Field of view 360x360 mm, Computed tomography
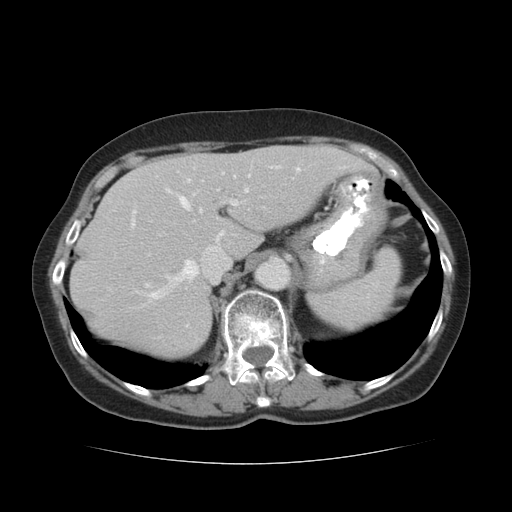

Bone at box(429, 309, 442, 340); box(422, 208, 440, 235); box(53, 218, 84, 287); box(362, 373, 394, 391); box(70, 329, 86, 358); box(384, 165, 397, 177); box(124, 382, 151, 398); box(186, 289, 294, 406); box(440, 249, 451, 276); box(96, 177, 105, 187); box(295, 358, 323, 375).
Liver at box(71, 145, 374, 356).
Lung at box(303, 179, 442, 379); box(64, 297, 206, 388).